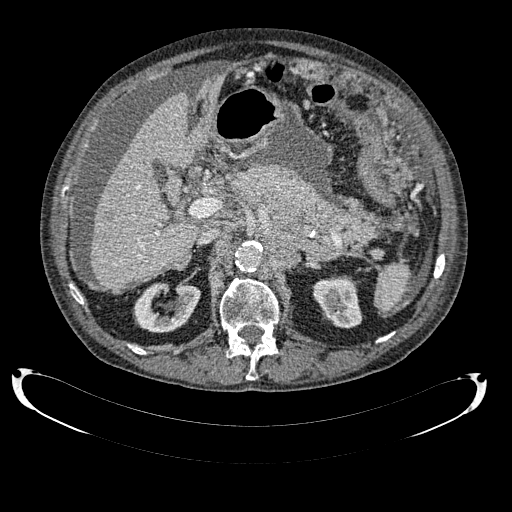 CT slice | Image size 512x512
2 kidney regions are bounded by <box>134,283,200,332</box>, <box>313,278,361,327</box>. The focal liver lesion is bounded by <box>106,214,112,222</box>. 2 liver regions are located at <box>209,76,223,102</box>, <box>90,91,207,289</box>.